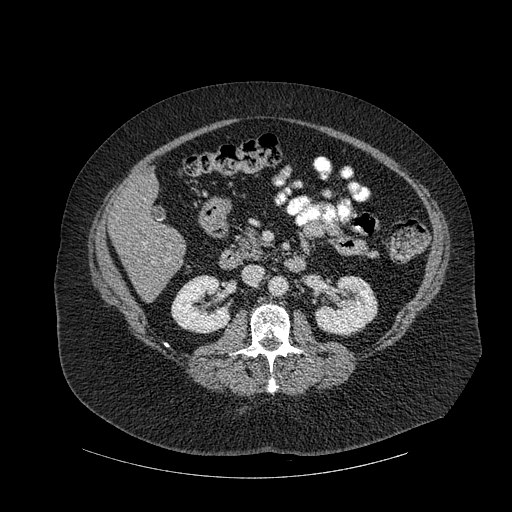
CT scan slice
Liver at region(108, 172, 185, 298).
Kidney at region(316, 276, 376, 334); region(172, 276, 229, 332).
Bone at region(268, 378, 277, 392); region(356, 188, 368, 200); region(234, 305, 301, 372).